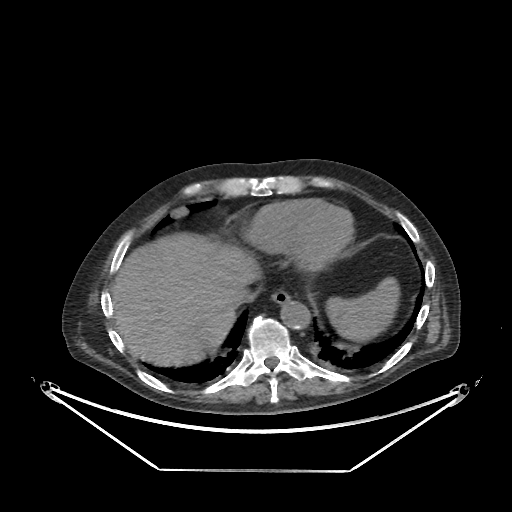
Liver, CT
Liver — box=[106, 234, 259, 366].